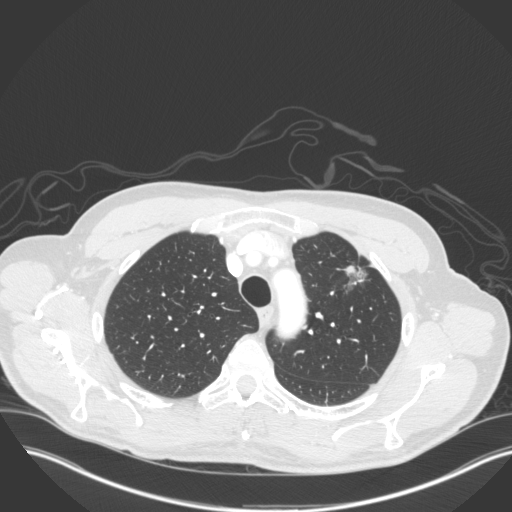 CT.

The lung tumor is bounded by box(342, 260, 371, 295).